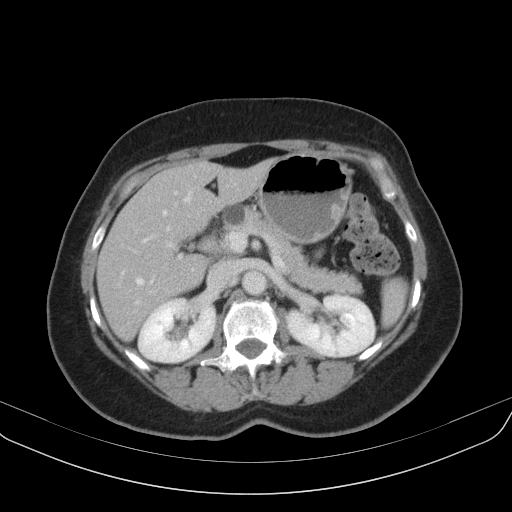 CT scan slice. Abdomen.
• pancreatic tumor: <bbox>223, 205, 246, 226</bbox>
• pancreas: <bbox>201, 203, 363, 296</bbox>